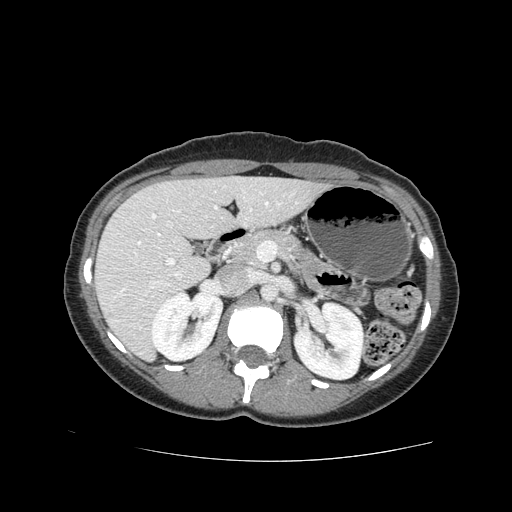
CT scan slice

Pancreas: 228 230 299 266.